FLAIR MRI.
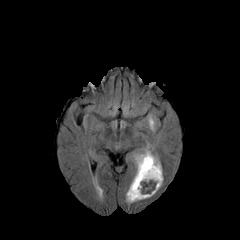
T1-weighted MR.
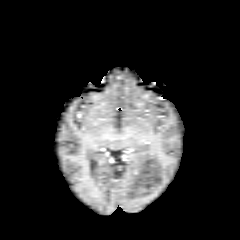
Post-contrast T1-weighted magnetic resonance.
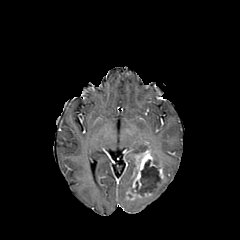
T2-weighted MR.
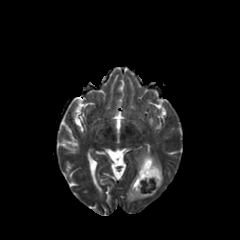
3 enhancing tumor regions appear at (143, 191, 158, 198), (158, 168, 165, 179), (125, 150, 157, 200). 2 edema regions are bounded by (152, 152, 161, 167), (133, 153, 141, 172). 2 non-enhancing tumor core regions appear at (129, 171, 137, 197), (140, 160, 163, 195).